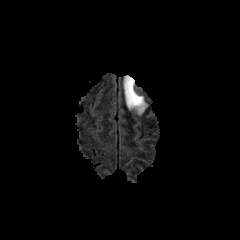
FLAIR MR image.
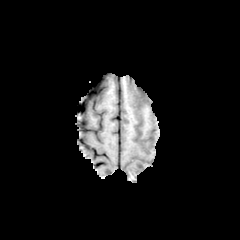
T1-weighted magnetic resonance of the same slice.
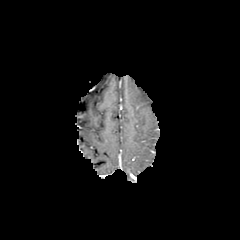
Same slice, post-contrast T1-weighted MR.
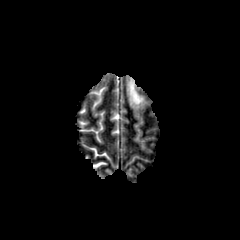
T2-weighted MR image.
Head | Image size 240x240
Edema = (left=124, top=77, right=147, bottom=112).